FLAIR magnetic resonance.
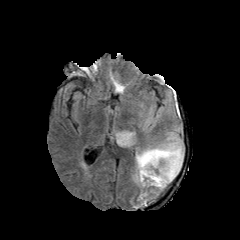
T1-weighted MR image.
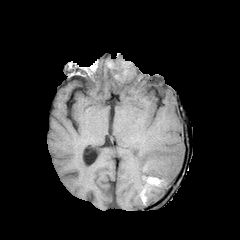
Post-contrast T1-weighted MR image.
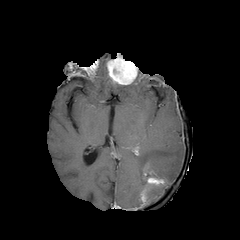
T2-weighted MR image.
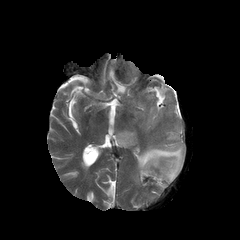
240x240 px, Head
2 edema regions appear at box=[113, 83, 128, 93]; box=[134, 125, 184, 197]. 2 non-enhancing tumor core regions are bounded by box=[143, 170, 168, 187]; box=[112, 55, 133, 82]. 2 enhancing tumor regions are bounded by box=[148, 177, 164, 184]; box=[108, 59, 137, 84].